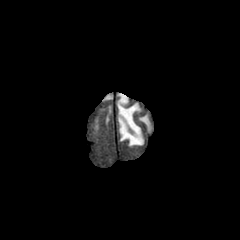
FLAIR MR image.
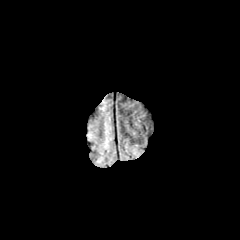
T1-weighted MRI.
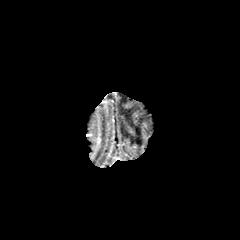
Post-contrast T1-weighted magnetic resonance of the same slice.
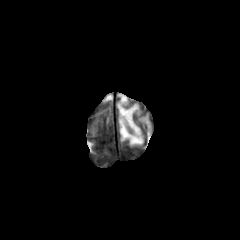
T2-weighted MR.
Brain.
Edema: bounding box x1=139, y1=114, x2=151, y2=132; x1=116, y1=93, x2=143, y2=146.